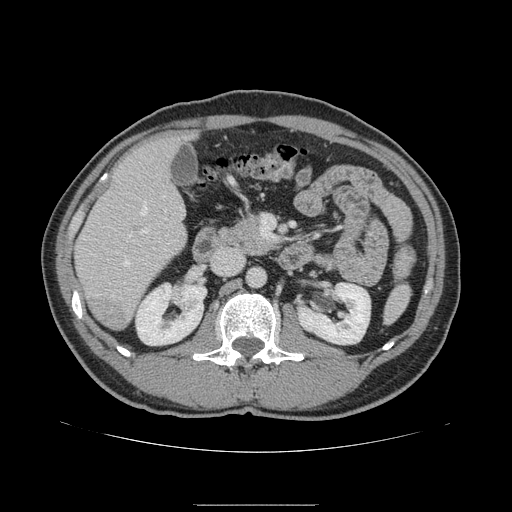

CT scan slice | 512x512 px
Findings:
• pancreas: (x1=213, y1=215, x2=276, y2=255)